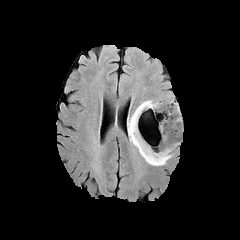
FLAIR MRI.
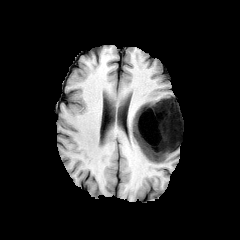
Same slice, T1-weighted MR image.
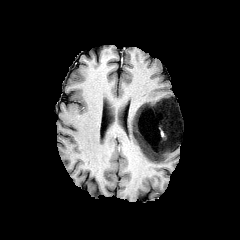
Post-contrast T1-weighted MRI.
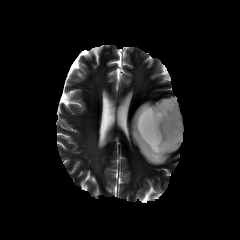
T2-weighted MRI.
240x240 | Brain
Non-enhancing tumor core at [134,101,180,159].
Edema at [127,100,172,165], [156,96,181,136].